CT scan slice. 512x512 px. Slice 59/98.
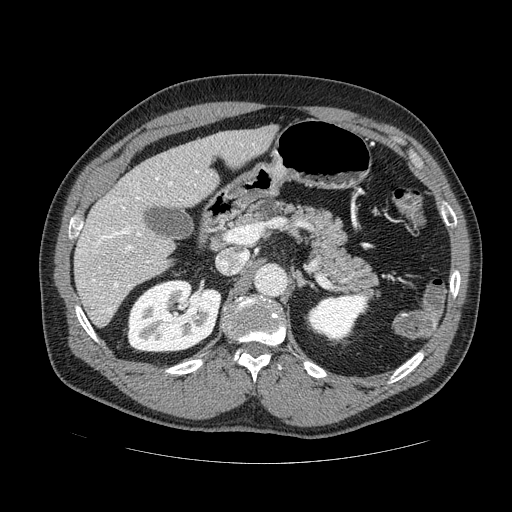
pancreas:
  - [229, 199, 380, 300]